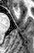

MRI slice, Hippocampus
Anterior hippocampus: [x1=14, y1=6, x2=17, y2=8].